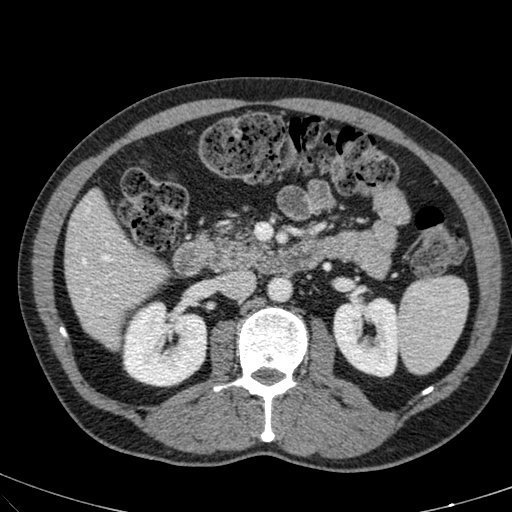

CT scan slice. Abdomen. 512x512 px.
The liver is located at <bbox>65, 192, 161, 347</bbox>. 2 kidney regions are located at <bbox>124, 304, 205, 384</bbox>, <bbox>334, 299, 397, 375</bbox>.